CT slice. Image size 512x512. Slice index 55.

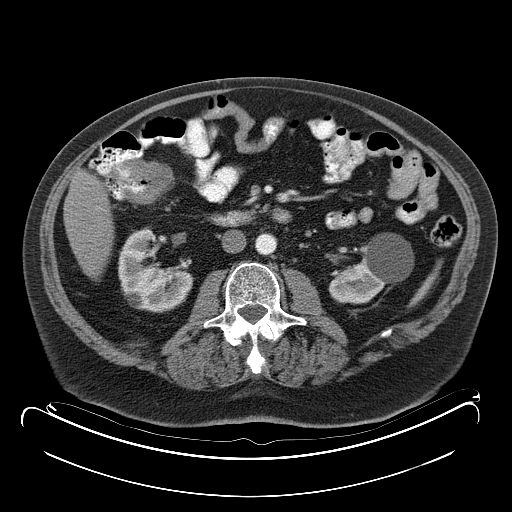

Colon tumor at (122, 160, 172, 202).